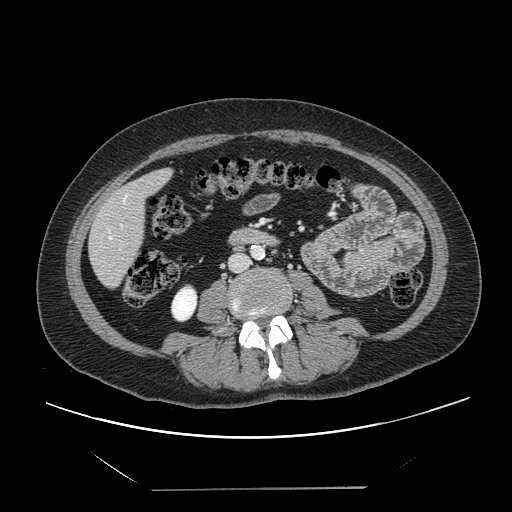
Computed tomography | Abdomen | Image size 512x512
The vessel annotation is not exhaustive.
Hepatic vessel: box=[120, 225, 122, 227]; box=[107, 227, 113, 240]; box=[122, 194, 128, 204].